Slice 49 of 155. Field of view 240 mm wide, 1.00 mm slice spacing.
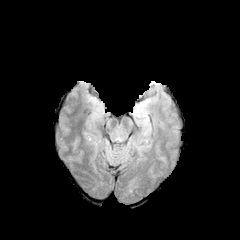
FLAIR MRI.
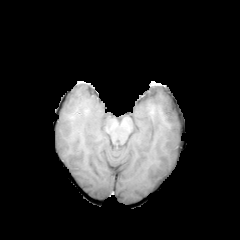
T1-weighted MRI.
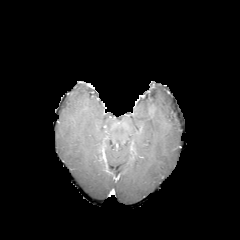
Post-contrast T1-weighted magnetic resonance.
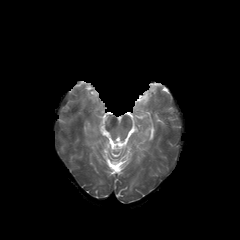
Same slice, T2-weighted MR image.
{"edema": ["bbox(136, 96, 153, 141)"]}